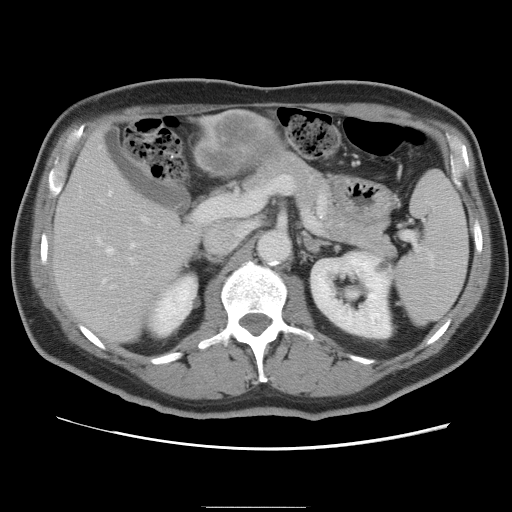 CT
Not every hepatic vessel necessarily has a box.
liver_tumor:
  - (left=200, top=116, right=277, bottom=172)
hepatic_vessel:
  - (left=142, top=216, right=147, bottom=221)
  - (left=130, top=243, right=134, bottom=246)
  - (left=110, top=285, right=113, bottom=287)
  - (left=195, top=197, right=246, bottom=221)
  - (left=129, top=257, right=135, bottom=263)
  - (left=102, top=278, right=105, bottom=281)
  - (left=96, top=237, right=101, bottom=243)
  - (left=232, top=193, right=237, bottom=196)
  - (left=108, top=191, right=111, bottom=193)
  - (left=106, top=246, right=112, bottom=253)